CT scan slice | Slice 79 of 181 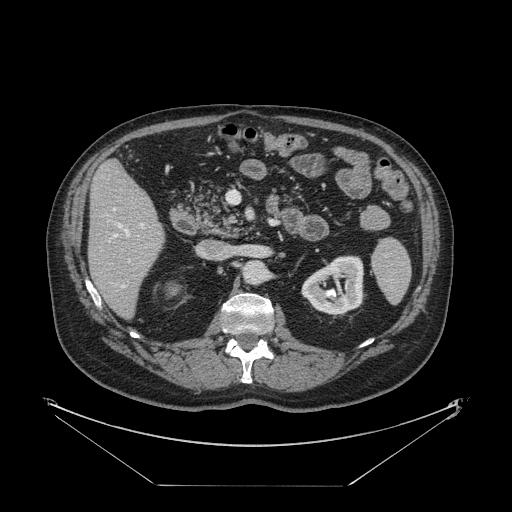
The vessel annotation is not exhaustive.
3 hepatic vessel regions appear at bbox(112, 208, 114, 209); bbox(139, 223, 142, 226); bbox(128, 259, 129, 261).